CT; Slice 45 of 89
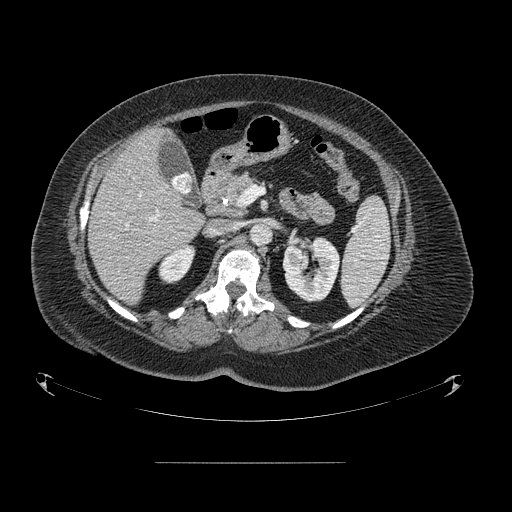

The pancreas is bounded by (215, 174, 253, 214). The pancreatic tumor is located at (218, 177, 235, 205).